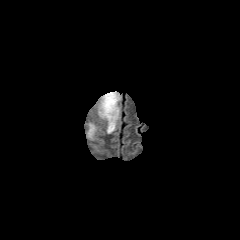
FLAIR magnetic resonance.
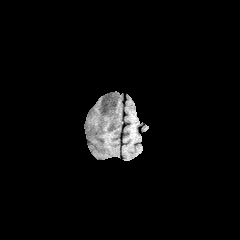
T1-weighted magnetic resonance.
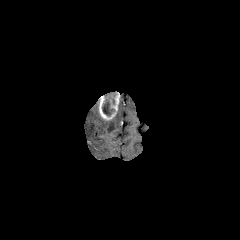
Post-contrast T1-weighted MR.
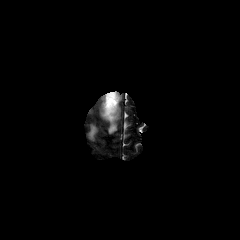
T2-weighted MR image of the same slice.
Brain
The non-enhancing tumor core is at <bbox>103, 102, 112, 115</bbox>. 2 edema regions are located at <bbox>106, 104, 120, 134</bbox>, <bbox>86, 122, 97, 140</bbox>. The enhancing tumor is bounded by <bbox>99, 92, 119, 119</bbox>.